FLAIR MRI.
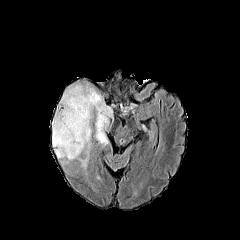
T1-weighted magnetic resonance.
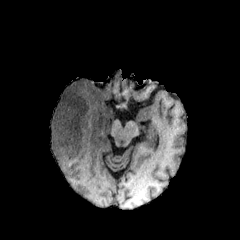
Post-contrast T1-weighted MRI.
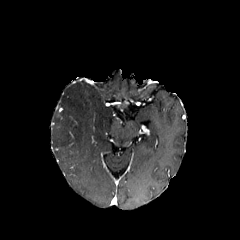
T2-weighted magnetic resonance.
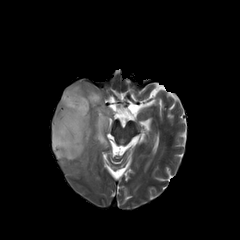
Brain
The edema is at box(52, 81, 112, 170).